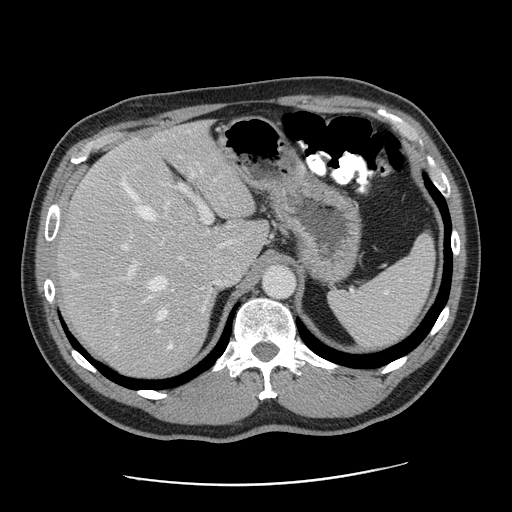 Computed tomography

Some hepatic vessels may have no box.
<segmentation>
  <hepatic_vessel>199,203,213,223; 149,276,166,289; 129,261,135,275; 137,204,154,218; 177,183,186,190; 158,310,166,319; 121,178,136,197; 74,273,78,275; 180,256,181,257; 202,244,246,283; 169,344,173,347; 123,244,128,249</hepatic_vessel>
  <liver_tumor>137,132,159,142</liver_tumor>
</segmentation>